240x240, Image width 240 mm
FLAIR magnetic resonance.
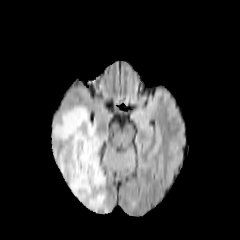
T1-weighted MR image.
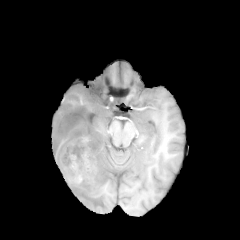
Post-contrast T1-weighted MRI.
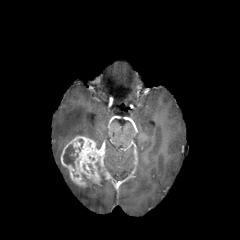
T2-weighted MRI.
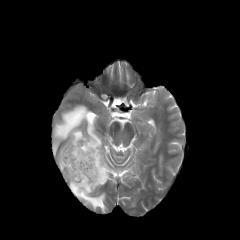
The enhancing tumor appears at [60,136,106,187]. The edema appears at [51,105,107,212]. 2 non-enhancing tumor core regions appear at [63,144,78,168], [82,174,97,185].